CT. Image size 512x512.
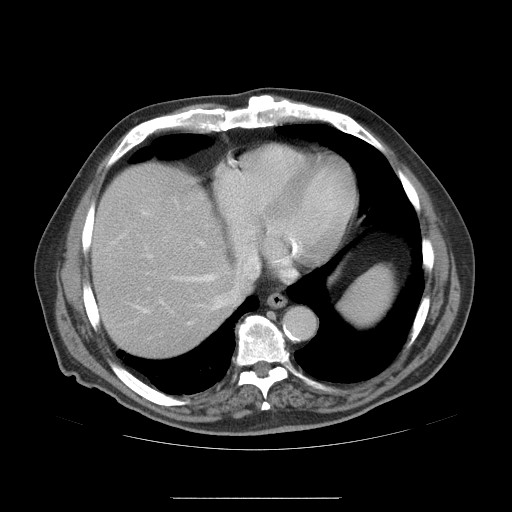

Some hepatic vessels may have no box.
Hepatic vessel: bounding box {"x1": 209, "y1": 294, "x2": 226, "y2": 309}, {"x1": 133, "y1": 305, "x2": 150, "y2": 312}, {"x1": 154, "y1": 272, "x2": 155, "y2": 273}, {"x1": 147, "y1": 254, "x2": 152, "y2": 261}, {"x1": 172, "y1": 274, "x2": 218, "y2": 281}, {"x1": 197, "y1": 305, "x2": 206, "y2": 306}, {"x1": 142, "y1": 212, "x2": 147, "y2": 214}, {"x1": 187, "y1": 322, "x2": 192, "y2": 324}, {"x1": 220, "y1": 266, "x2": 228, "y2": 273}, {"x1": 230, "y1": 291, "x2": 239, "y2": 304}, {"x1": 147, "y1": 288, "x2": 149, "y2": 289}.